FLAIR MRI.
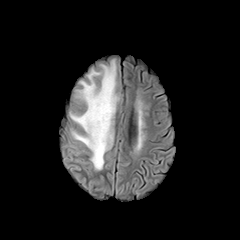
T1-weighted MR image.
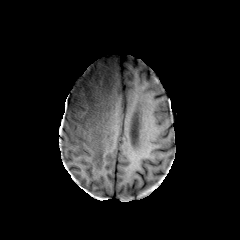
Post-contrast T1-weighted MR image.
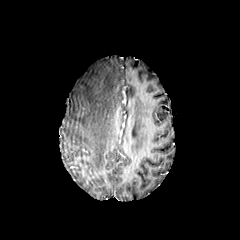
T2-weighted magnetic resonance.
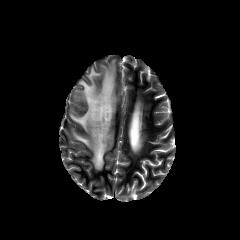
Image size 240x240
edema: 70:60:117:169